FLAIR magnetic resonance.
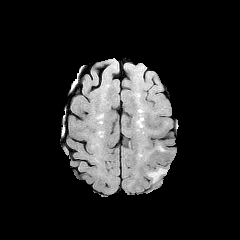
T1-weighted MR image.
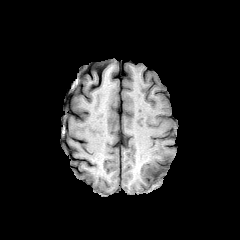
Post-contrast T1-weighted MRI.
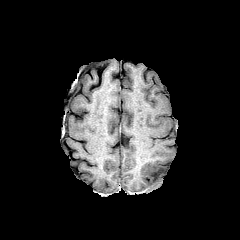
T2-weighted magnetic resonance.
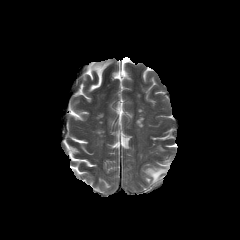
240x240 | Brain
edema: <bbox>147, 167, 166, 182</bbox>